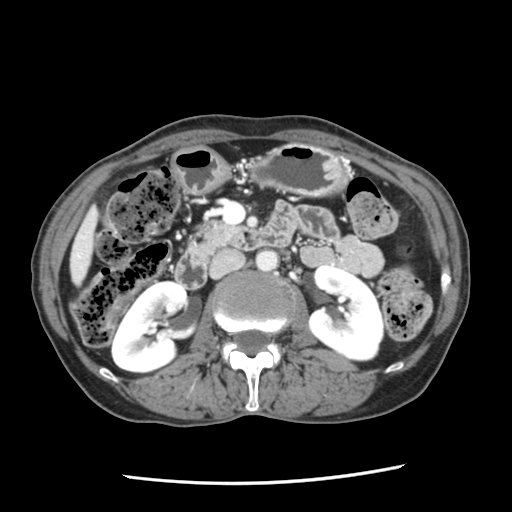

CT image, Abdomen, 512x512
Pancreas: bbox=[193, 218, 241, 259].